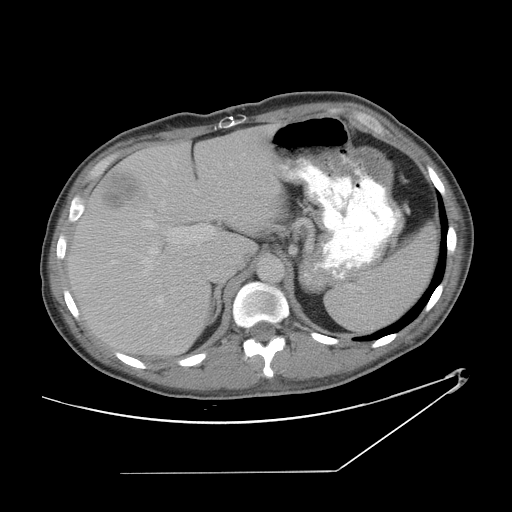 CT; Liver

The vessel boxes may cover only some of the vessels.
• liver tumor: x1=100, y1=170, x2=142, y2=211
• hepatic vessel: x1=150, y1=248, x2=157, y2=253; x1=155, y1=175, x2=167, y2=184; x1=142, y1=214, x2=154, y2=227; x1=141, y1=257, x2=152, y2=274; x1=230, y1=163, x2=232, y2=165; x1=150, y1=195, x2=152, y2=197; x1=149, y1=302, x2=151, y2=304; x1=156, y1=296, x2=163, y2=306; x1=168, y1=224, x2=214, y2=245; x1=161, y1=163, x2=163, y2=168; x1=195, y1=190, x2=197, y2=192; x1=159, y1=199, x2=165, y2=210; x1=201, y1=165, x2=204, y2=167